Abdomen | CT scan slice 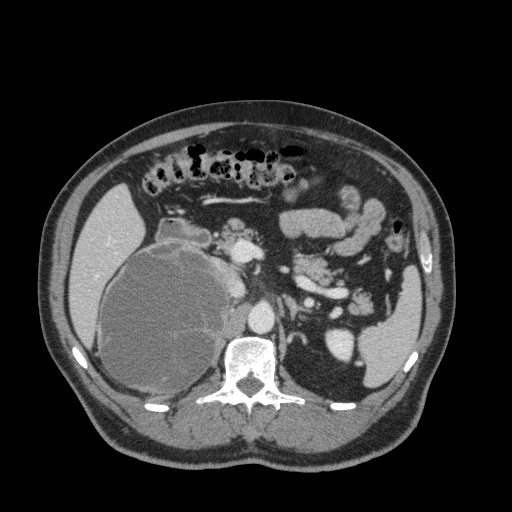 <segmentation>
  <kidney>[x1=327, y1=330, x2=352, y2=359]</kidney>
  <liver>[x1=70, y1=186, x2=143, y2=346]</liver>
</segmentation>